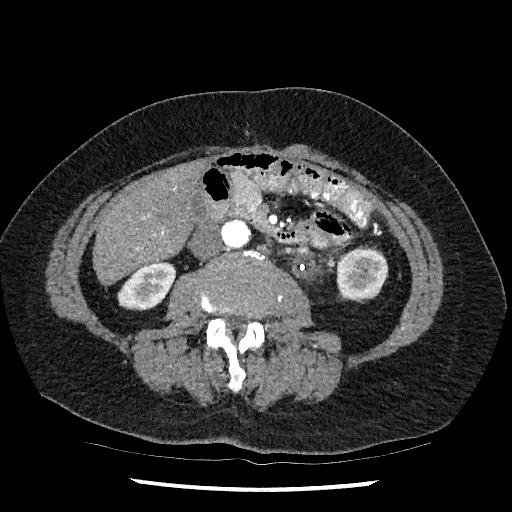
CT scan slice

Liver — [x1=94, y1=160, x2=206, y2=284].
Kidney — [x1=118, y1=263, x2=175, y2=309], [x1=337, y1=249, x2=387, y2=299].